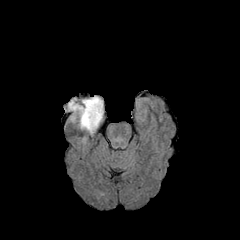
FLAIR MR.
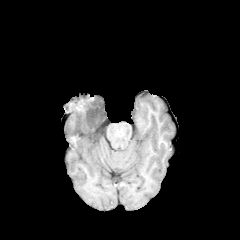
T1-weighted MR image of the same slice.
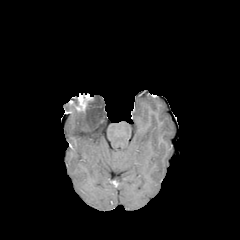
Post-contrast T1-weighted MR image.
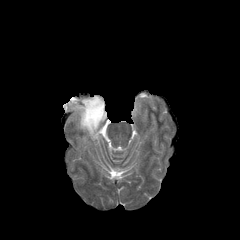
T2-weighted MRI of the same slice.
240x240 px
2 non-enhancing tumor core regions appear at (78,97,103,122), (68,100,81,110). The enhancing tumor is located at (77,99,89,110). 2 edema regions are bounded by (68,105,103,137), (94,96,103,106).